CT scan slice; Slice 24/46; Liver

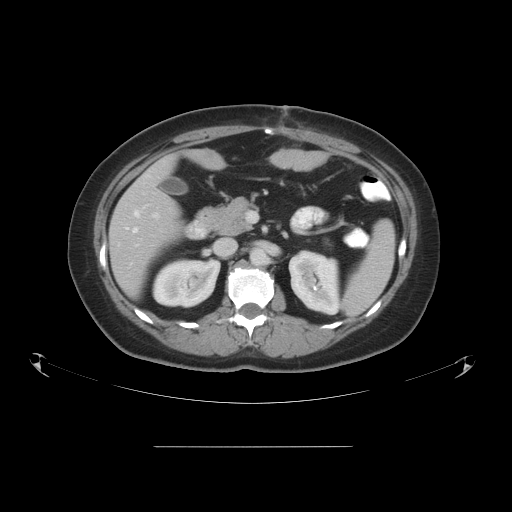 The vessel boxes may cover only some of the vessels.
{
  "hepatic_vessel": [
    {"x1": 133, "y1": 228, "x2": 137, "y2": 232},
    {"x1": 145, "y1": 174, "x2": 150, "y2": 176},
    {"x1": 135, "y1": 243, "x2": 138, "y2": 245},
    {"x1": 143, "y1": 204, "x2": 147, "y2": 207},
    {"x1": 153, "y1": 213, "x2": 158, "y2": 217},
    {"x1": 129, "y1": 262, "x2": 131, "y2": 267},
    {"x1": 134, "y1": 210, "x2": 139, "y2": 216}
  ]
}